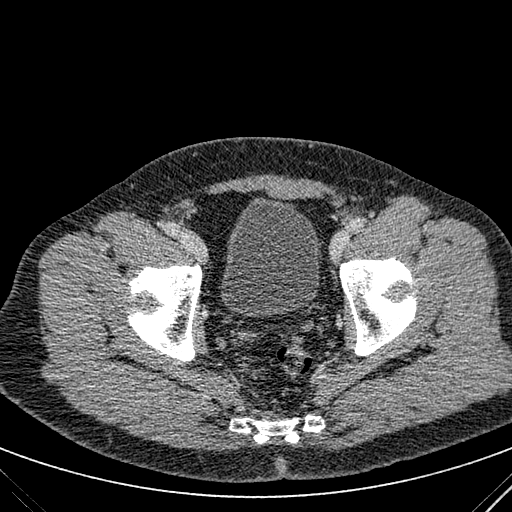
CT | Lower abdomen

<segmentation>
  <urinary_bladder>box(220, 197, 321, 316)</urinary_bladder>
</segmentation>